Slice 43 of 81; 512x512 px; CT slice

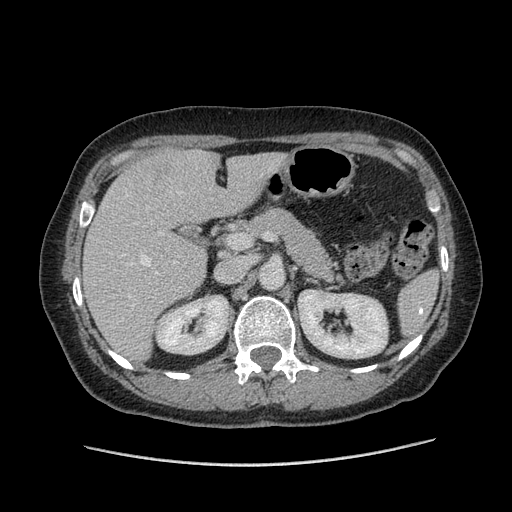
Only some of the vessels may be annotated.
Liver tumor — rect(152, 157, 179, 176).
Hepatic vessel — rect(171, 261, 175, 263); rect(150, 221, 151, 222); rect(158, 233, 161, 235).